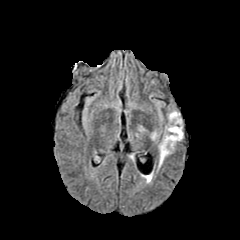
FLAIR MR.
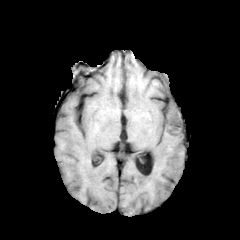
T1-weighted MR image.
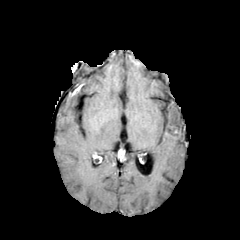
Post-contrast T1-weighted MRI.
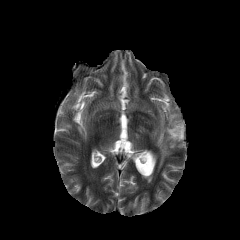
Same slice, T2-weighted MRI.
240x240 | Head
edema: 159, 110, 183, 165